CT slice. Slice 554/841.

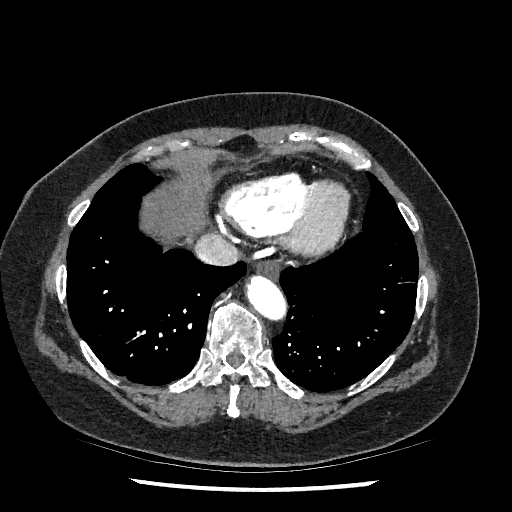
{
  "liver": [
    "143, 168, 208, 233"
  ]
}